MRI slice. 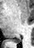

* posterior hippocampus: bbox(11, 38, 20, 42)